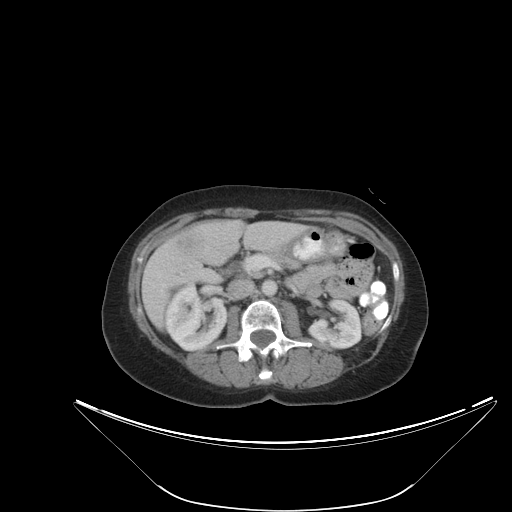

CT; 512x512 px

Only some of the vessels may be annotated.
<segmentation>
  <liver_tumor><box>177,237,195,250</box></liver_tumor>
</segmentation>